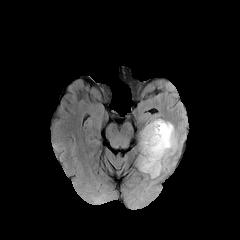
FLAIR MR image.
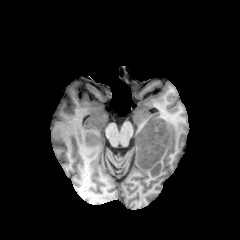
T1-weighted MR.
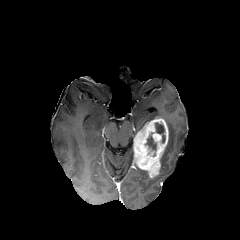
Post-contrast T1-weighted MR image of the same slice.
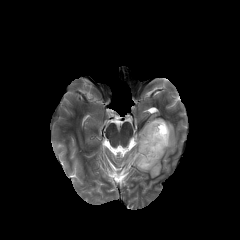
Same slice, T2-weighted MR image.
Head
Enhancing tumor at (133, 118, 168, 177).
Non-enhancing tumor core at (155, 123, 165, 142), (145, 136, 156, 149).
Edema at (154, 121, 178, 177).